Field of view 330x330 mm; CT scan slice; 512x512
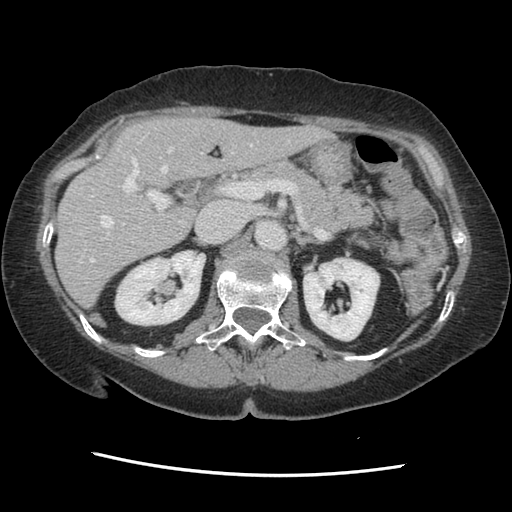
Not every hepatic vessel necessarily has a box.
hepatic vessel: <box>168,148,172,152</box>, <box>123,158,138,191</box>, <box>101,215,112,226</box>, <box>90,258,93,261</box>, <box>251,143,252,145</box>, <box>148,190,168,209</box>, <box>161,166,167,171</box>